Slice index 67.
FLAIR MRI.
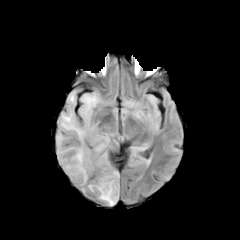
T1-weighted MRI.
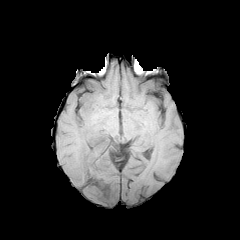
Post-contrast T1-weighted MR.
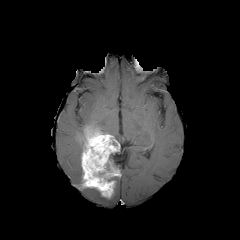
T2-weighted MRI.
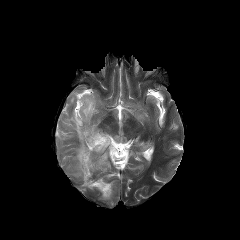
- enhancing tumor: (x1=81, y1=126, x2=117, y2=197)
- edema: (x1=131, y1=109, x2=142, y2=118), (x1=57, y1=91, x2=107, y2=178), (x1=99, y1=177, x2=119, y2=204)
- non-enhancing tumor core: (x1=80, y1=137, x2=86, y2=167), (x1=93, y1=152, x2=118, y2=188)